FLAIR MR.
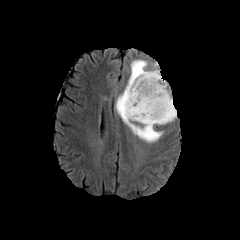
T1-weighted magnetic resonance.
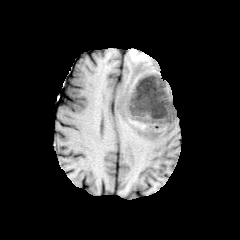
Post-contrast T1-weighted MRI.
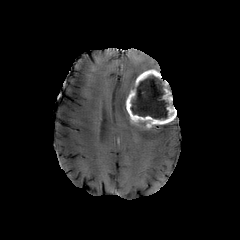
T2-weighted magnetic resonance.
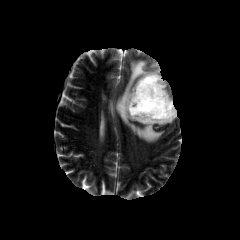
enhancing tumor: bbox(126, 69, 176, 129) | edema: bbox(114, 59, 165, 143) | non-enhancing tumor core: bbox(130, 75, 169, 119)